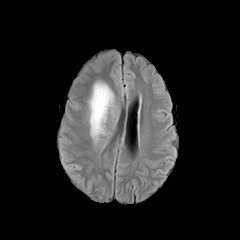
FLAIR MR.
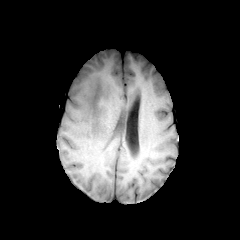
T1-weighted magnetic resonance.
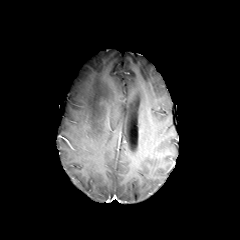
Post-contrast T1-weighted magnetic resonance.
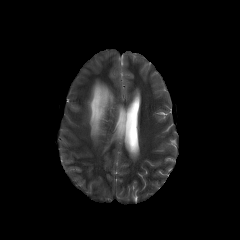
T2-weighted MR image.
edema: box=[88, 82, 113, 138]